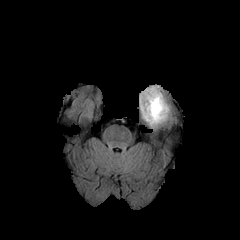
FLAIR magnetic resonance.
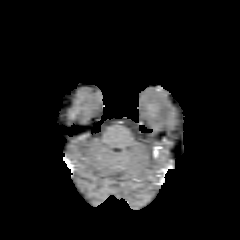
Same slice, T1-weighted magnetic resonance.
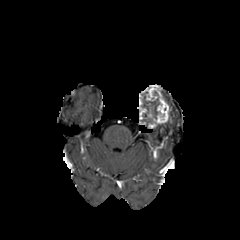
Post-contrast T1-weighted magnetic resonance.
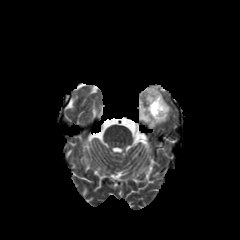
Same slice, T2-weighted magnetic resonance.
240x240 px
<segmentation>
  <enhancing_tumor>149,90,171,126; 142,87,156,100; 139,99,150,119</enhancing_tumor>
  <non-enhancing_tumor_core>141,90,160,121</non-enhancing_tumor_core>
</segmentation>